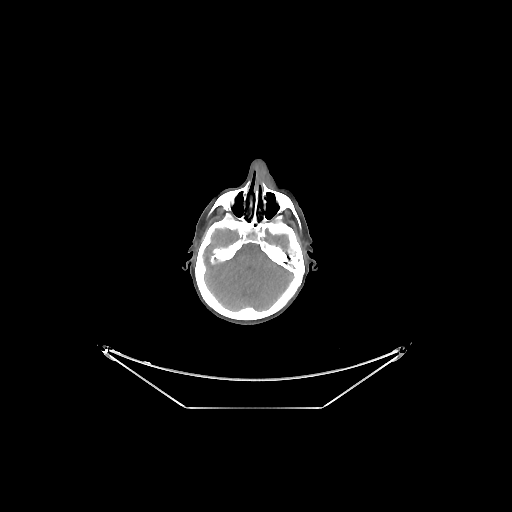 CT slice. Head.

bone: bbox=[195, 204, 304, 319]; bbox=[263, 184, 300, 228]; bbox=[209, 182, 249, 214] | brain: bbox=[203, 228, 293, 311]; bbox=[263, 229, 289, 254]